CT slice | Liver

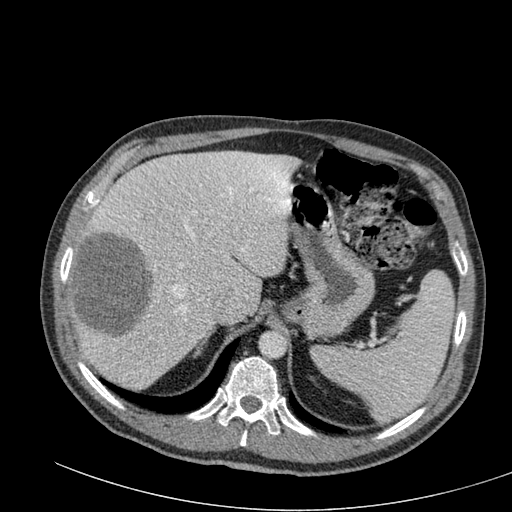 Liver lesion = left=68, top=232, right=151, bottom=336.
Liver = left=325, top=217, right=334, bottom=227; left=73, top=151, right=298, bottom=388.